MR | Cardiac 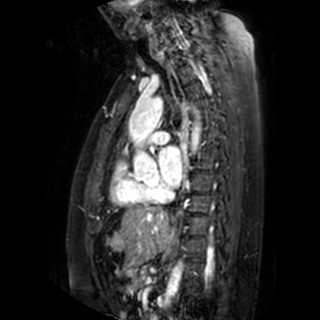
The left atrium is bounded by [159,146,182,186].